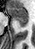 Magnetic resonance, Hippocampus
The posterior hippocampus is at {"x1": 19, "y1": 21, "x2": 27, "y2": 26}. The anterior hippocampus is at {"x1": 7, "y1": 7, "x2": 27, "y2": 20}.